CT scan slice; 512x512; Abdomen; Image width 360 mm

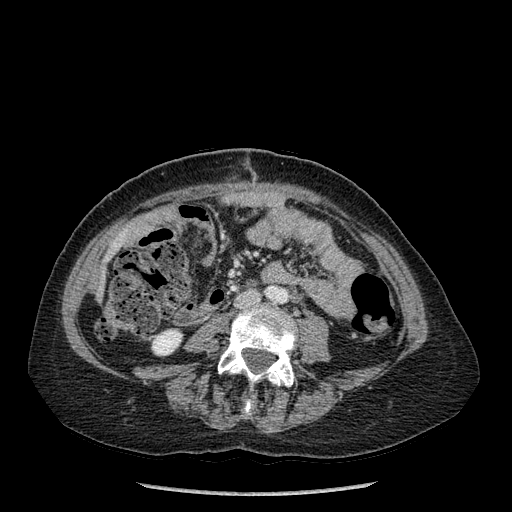 <segmentation>
  <bone>[x1=244, y1=393, x2=253, y2=415], [x1=218, y1=303, x2=296, y2=386]</bone>
  <liver>[x1=107, y1=234, x2=123, y2=250], [x1=99, y1=260, x2=105, y2=296]</liver>
  <kidney>[x1=152, y1=330, x2=181, y2=354]</kidney>
</segmentation>